Slice 84/155
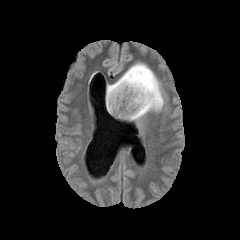
FLAIR MR image.
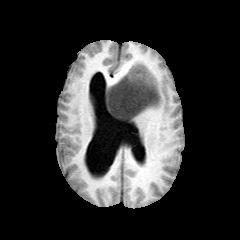
T1-weighted magnetic resonance.
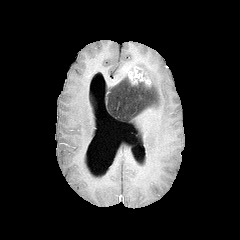
Post-contrast T1-weighted MR image of the same slice.
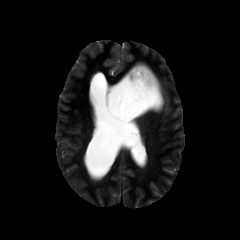
T2-weighted magnetic resonance of the same slice.
Non-enhancing tumor core: bbox(105, 77, 159, 121).
Edema: bbox(117, 60, 166, 122).
Enhancing tumor: bbox(113, 64, 153, 88).